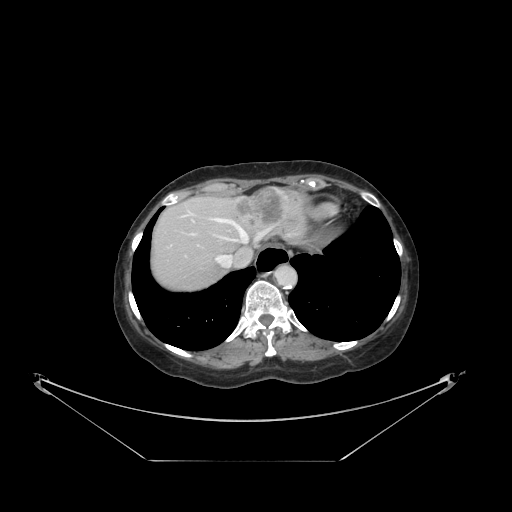
Liver | CT
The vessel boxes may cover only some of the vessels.
Liver tumor — [x1=234, y1=189, x2=285, y2=229].
Hepatic vessel — [x1=256, y1=229, x2=269, y2=239], [x1=215, y1=249, x2=250, y2=267], [x1=191, y1=217, x2=193, y2=221], [x1=207, y1=217, x2=247, y2=243], [x1=187, y1=210, x2=190, y2=214], [x1=178, y1=216, x2=184, y2=217], [x1=188, y1=234, x2=194, y2=234].